CT scan slice. Field of view 400x400 mm. Slice 448/771.
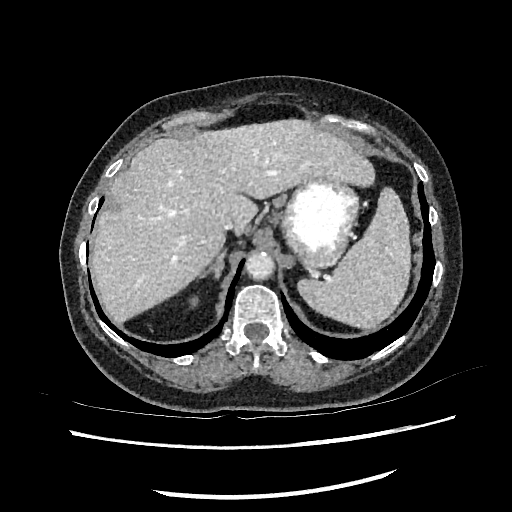 • liver: (x1=91, y1=120, x2=374, y2=322)